Slice index 97. Brain. 240x240 px. Field of view 240x240 mm.
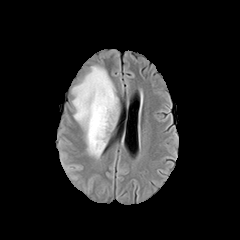
FLAIR MRI.
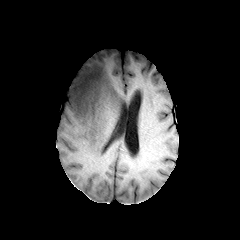
Same slice, T1-weighted MRI.
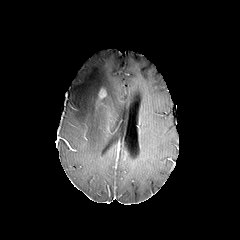
Post-contrast T1-weighted MR.
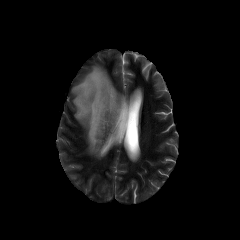
Same slice, T2-weighted magnetic resonance.
The non-enhancing tumor core appears at left=85, top=77, right=103, bottom=99. The edema is at left=72, top=65, right=119, bottom=158.